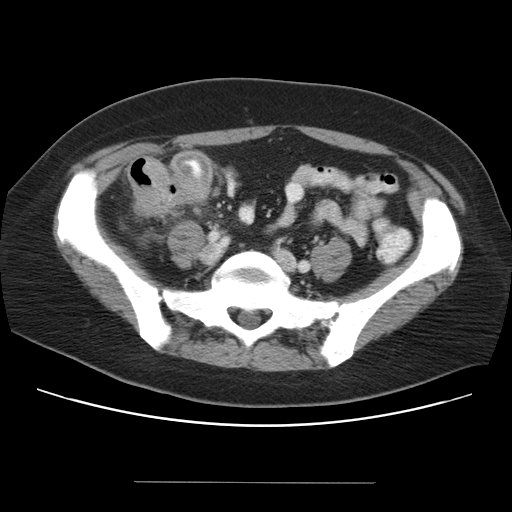
CT scan slice
colon tumor: box=[127, 158, 207, 215]